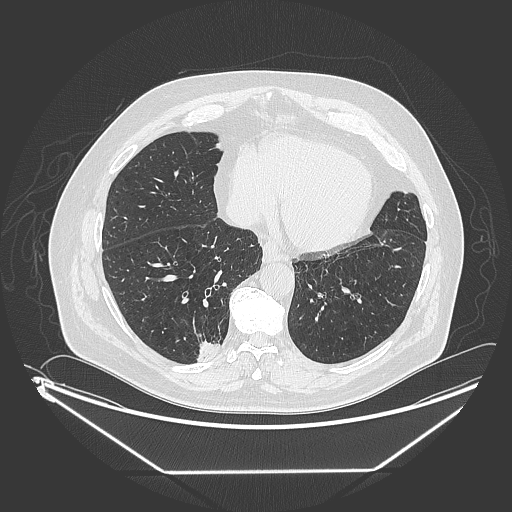 512x512 px. Chest. CT scan slice.
Lung tumor: bounding box 196,339,222,361.